CT; Slice index 23

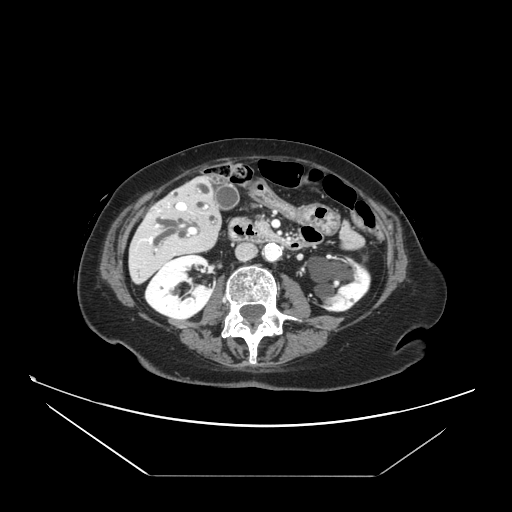 Pancreas: bounding box region(256, 220, 275, 237).